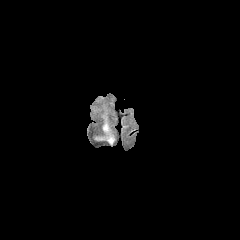
FLAIR MR image.
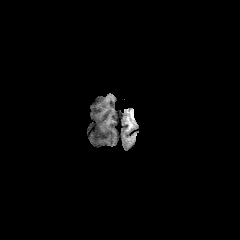
T1-weighted MR image.
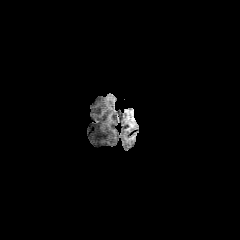
Post-contrast T1-weighted MRI of the same slice.
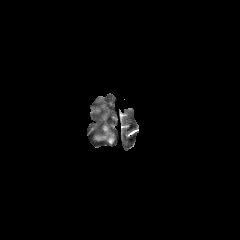
Same slice, T2-weighted MRI.
Head. 240x240 px.
Segmented structures:
• edema: (96, 116, 113, 142)